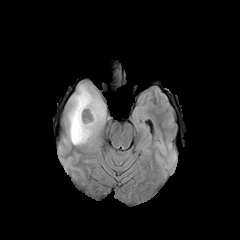
FLAIR magnetic resonance.
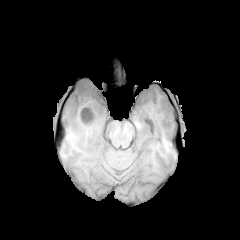
Same slice, T1-weighted MR image.
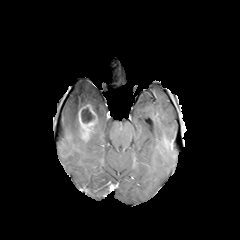
Post-contrast T1-weighted MR of the same slice.
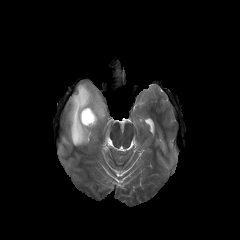
Same slice, T2-weighted MRI.
240x240 px. Head.
The non-enhancing tumor core lies within 79:102:97:123. The enhancing tumor appears at 78:109:97:142. The edema is at 65:83:106:145.